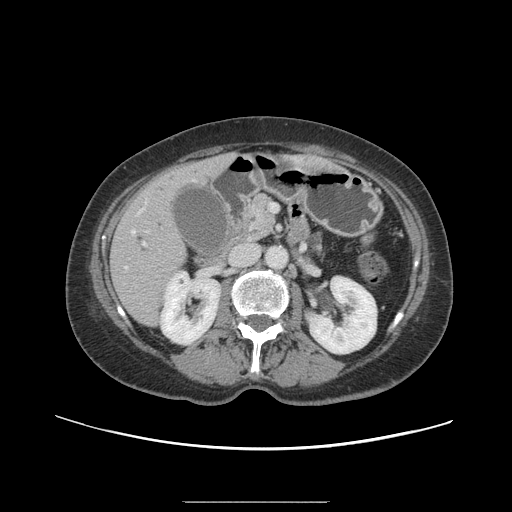
CT slice. Pancreatic tumor: bounding box bbox(256, 209, 274, 230).
Pancreas: bounding box bbox(244, 195, 275, 240).